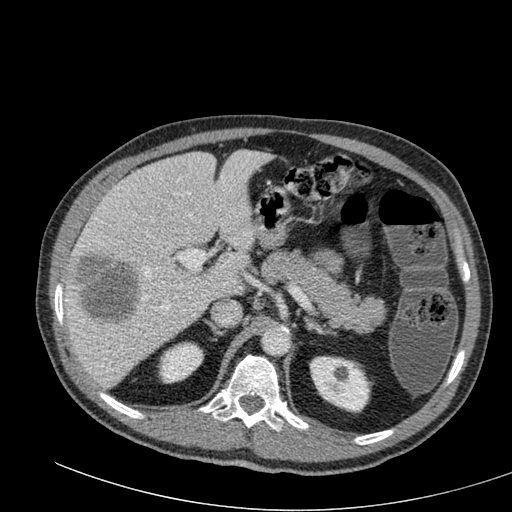 CT. Liver. Segmented structures:
- kidney: {"x1": 311, "y1": 357, "x2": 368, "y2": 410}, {"x1": 160, "y1": 343, "x2": 202, "y2": 381}
- liver: {"x1": 61, "y1": 150, "x2": 273, "y2": 388}
- hepatic lesion: {"x1": 78, "y1": 252, "x2": 138, "y2": 325}